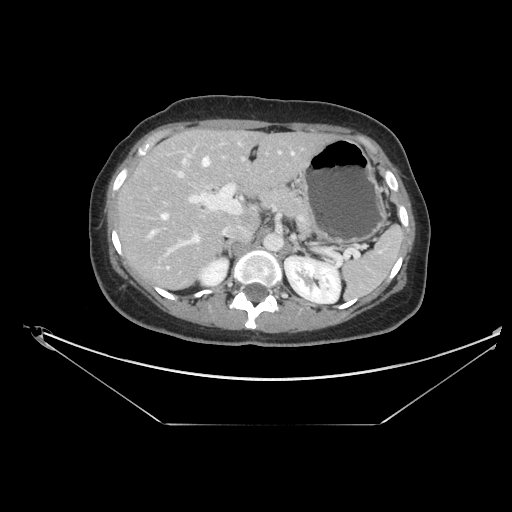
CT, Abdomen

The pancreas is located at bbox(261, 187, 314, 233).